Slice index 77; MRI; Cardiac; 320x320 px
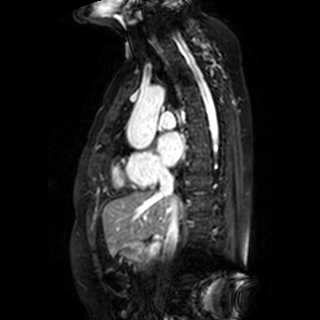

Annotated regions:
- left atrium: box=[157, 132, 182, 166]